Magnetic resonance, Image width 37 mm, 37x51 px, Hippocampus
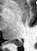 Posterior hippocampus: bbox=[12, 41, 22, 46].